CT, 512x512, Slice index 132, Abdomen

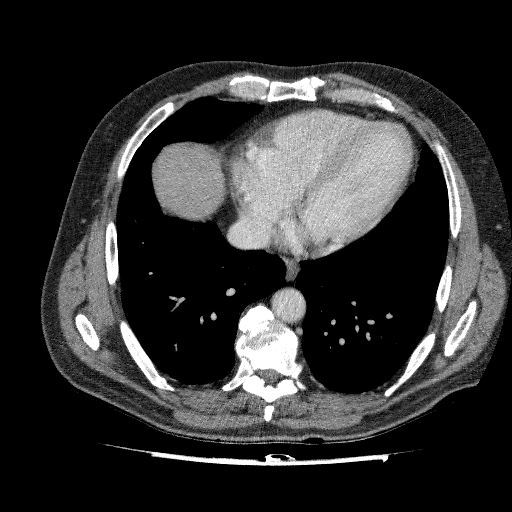

<segmentation>
  <liver>left=152, top=144, right=226, bottom=220</liver>
</segmentation>